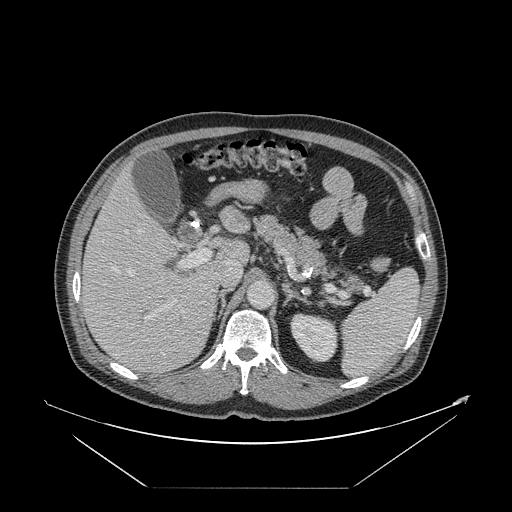 Liver. CT scan slice. 512x512.

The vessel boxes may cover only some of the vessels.
Annotated regions:
* hepatic vessel: box=[137, 230, 141, 233]; box=[126, 324, 132, 325]; box=[223, 260, 241, 278]; box=[218, 253, 220, 256]; box=[112, 268, 118, 271]; box=[180, 249, 210, 268]; box=[210, 288, 215, 292]; box=[128, 269, 134, 275]; box=[145, 299, 177, 320]; box=[126, 231, 127, 233]; box=[173, 241, 178, 247]